Computed tomography; Field of view 365x365 mm; Slice index 170

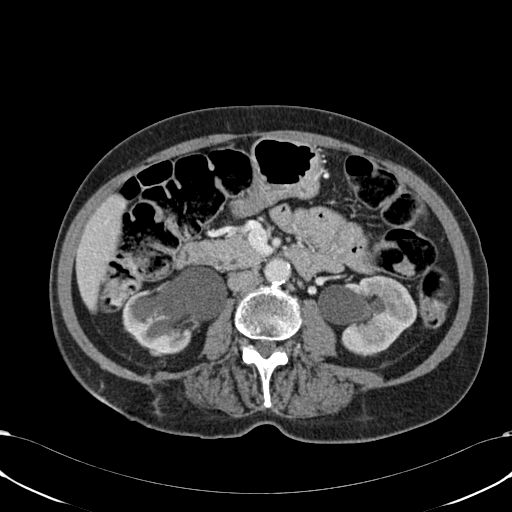 liver:
  - <bbox>76, 196, 123, 310</bbox>
kidney:
  - <bbox>123, 291, 227, 354</bbox>
  - <bbox>342, 276, 416, 355</bbox>